Pelvis | CT image | Field of view 365x365 mm 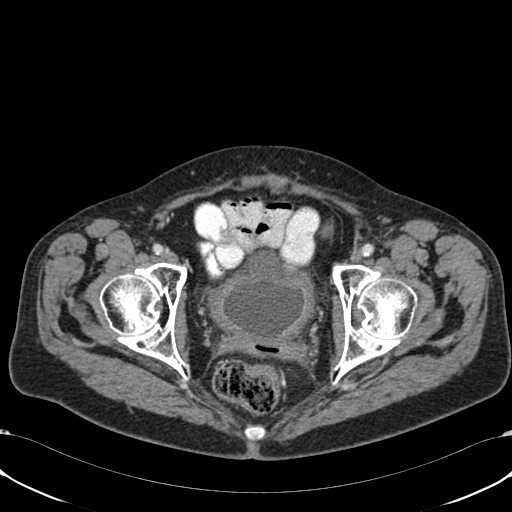 The urinary bladder is located at (x1=224, y1=254, x2=303, y2=336).